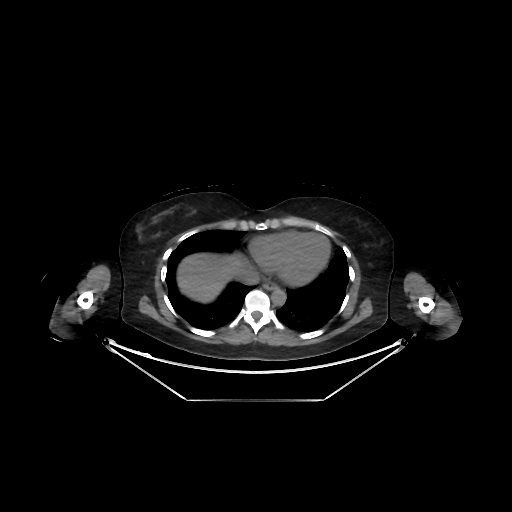

Liver. CT scan slice.

liver: bbox(177, 253, 264, 302)